FLAIR MRI.
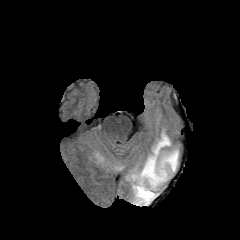
T1-weighted magnetic resonance.
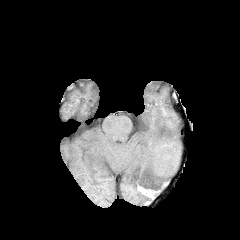
Post-contrast T1-weighted magnetic resonance.
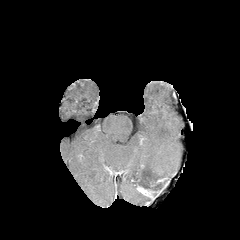
T2-weighted MR.
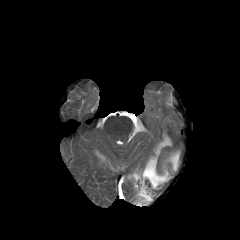
Edema at l=127, t=133, r=179, b=205.